Abdomen, CT, 512x512, Slice 29/45 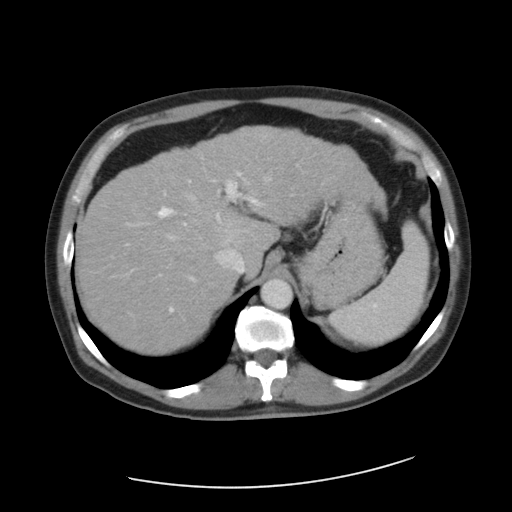 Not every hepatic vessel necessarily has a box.
[15/16] hepatic vessel: [x1=237, y1=229, x2=247, y2=232], [x1=167, y1=234, x2=175, y2=239], [x1=164, y1=191, x2=165, y2=194], [x1=216, y1=213, x2=221, y2=223], [x1=169, y1=307, x2=173, y2=311], [x1=221, y1=220, x2=232, y2=245], [x1=211, y1=179, x2=215, y2=181], [x1=184, y1=223, x2=186, y2=225], [x1=189, y1=276, x2=194, y2=280], [x1=188, y1=180, x2=190, y2=182], [x1=126, y1=223, x2=143, y2=226], [x1=236, y1=171, x2=241, y2=176], [x1=157, y1=207, x2=173, y2=217], [x1=235, y1=242, x2=238, y2=244], [x1=228, y1=183, x2=234, y2=195]